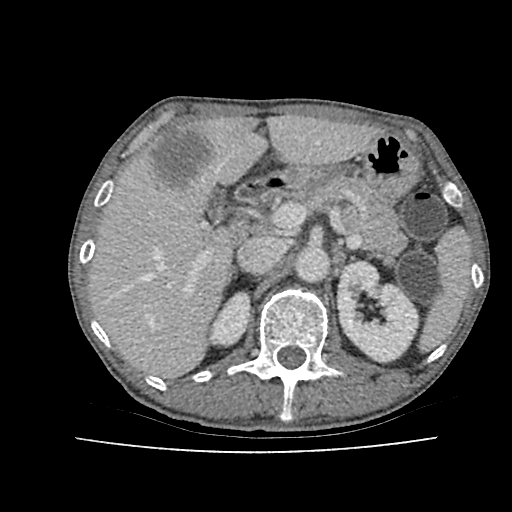 CT. <segmentation>
  <kidney>bbox=[338, 262, 417, 360]; bbox=[212, 294, 248, 343]</kidney>
  <liver>bbox=[90, 117, 377, 376]</liver>
  <focal_liver_lesion>bbox=[148, 127, 211, 189]</focal_liver_lesion>
</segmentation>